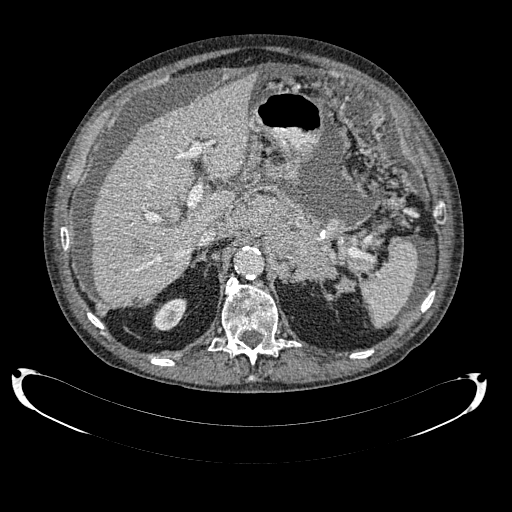

CT scan slice

Liver = [90,73,256,308].
Kidney = [154,299,185,329].
Hepatic lesion = [132,239,143,254], [137,125,152,146].